FLAIR MR.
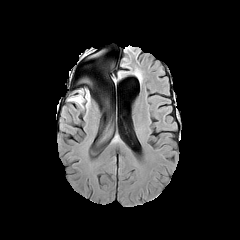
T1-weighted MRI.
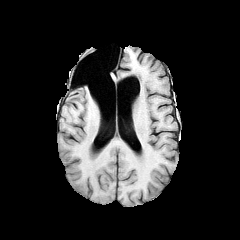
Post-contrast T1-weighted MRI.
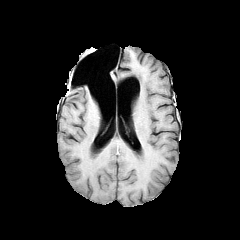
T2-weighted MRI.
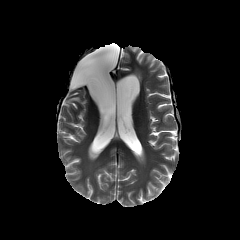
Brain
edema:
  - 68:89:91:110